CT scan slice | Field of view 330 mm wide, 0.70 mm slice spacing | Liver 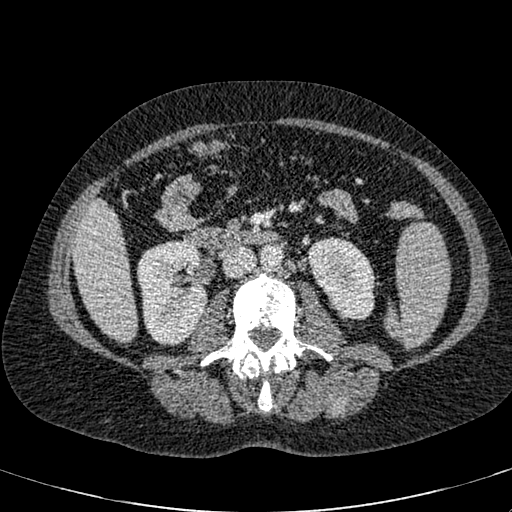
The liver lies within rect(74, 201, 136, 339). 2 kidney regions are bounded by rect(137, 240, 206, 344); rect(308, 238, 373, 319).